FLAIR MRI.
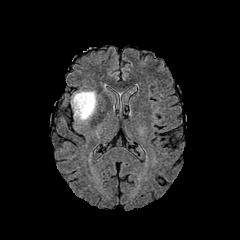
T1-weighted MRI.
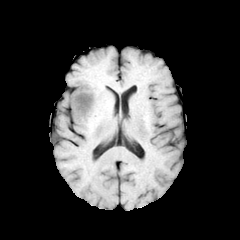
Post-contrast T1-weighted MR.
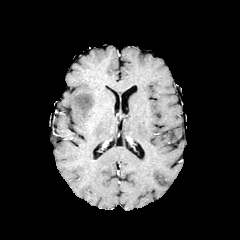
T2-weighted MR image.
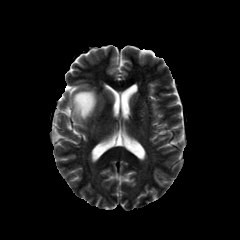
Head, 240x240 px
<segmentation>
  <edema>l=71, t=91, r=96, b=120</edema>
</segmentation>